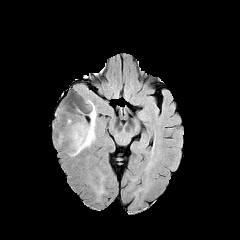
FLAIR MR image.
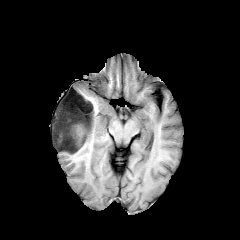
T1-weighted MR of the same slice.
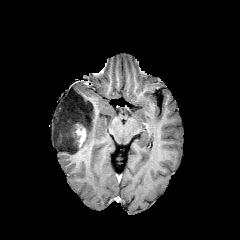
Post-contrast T1-weighted magnetic resonance.
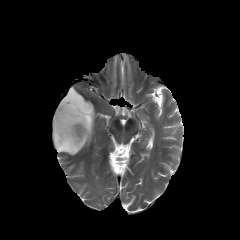
T2-weighted MR.
Brain
Non-enhancing tumor core: bounding box x1=54 y1=96 x2=93 y2=154.
Edema: bounding box x1=79 y1=107 x2=97 y2=151.
Enhancing tumor: bounding box x1=74 y1=125 x2=86 y2=147.